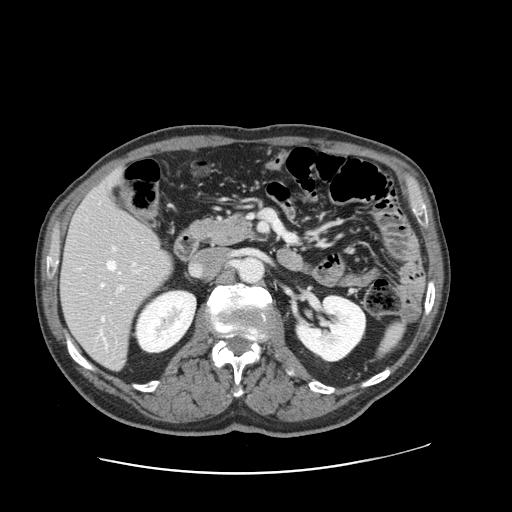
CT scan slice, 512x512 px
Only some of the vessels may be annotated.
{
  "hepatic_vessel": [
    "box=[107, 261, 115, 269]",
    "box=[101, 317, 104, 320]",
    "box=[101, 284, 103, 286]",
    "box=[103, 337, 106, 348]",
    "box=[100, 331, 102, 335]",
    "box=[119, 286, 123, 289]",
    "box=[132, 264, 135, 265]",
    "box=[112, 247, 115, 249]"
  ]
}